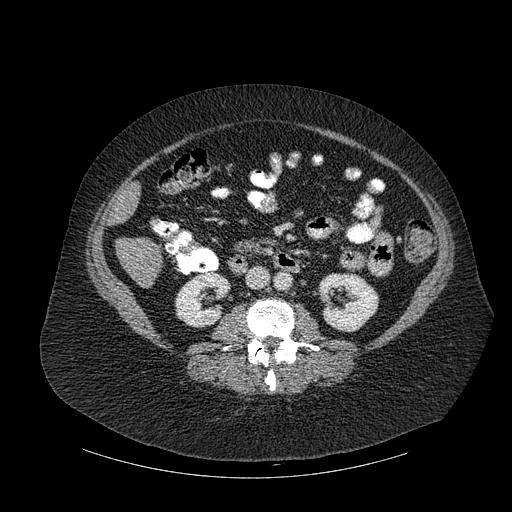 CT

bone:
  - bbox=[247, 300, 319, 366]
  - bbox=[265, 369, 275, 390]
liver:
  - bbox=[115, 236, 163, 287]
  - bbox=[109, 183, 141, 224]
kidney:
  - bbox=[320, 274, 377, 331]
  - bbox=[176, 272, 228, 326]